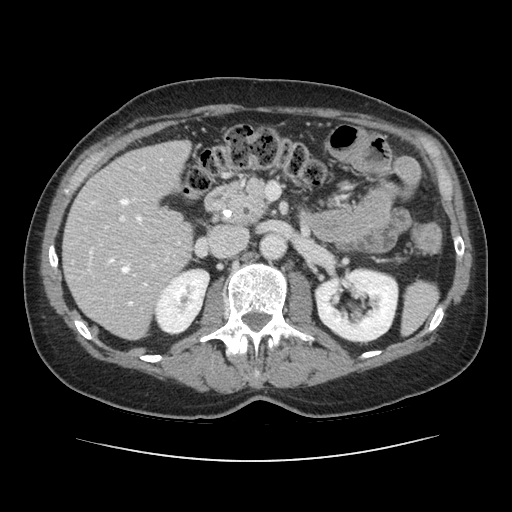 512x512. CT image. Pancreas = box=[225, 179, 265, 224].